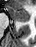

MRI

The posterior hippocampus is at 19 20 27 21. The anterior hippocampus is at 8 6 29 19.